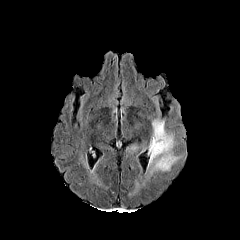
FLAIR MR.
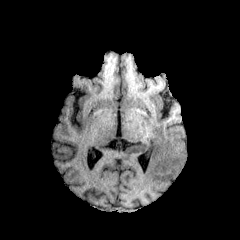
T1-weighted MRI.
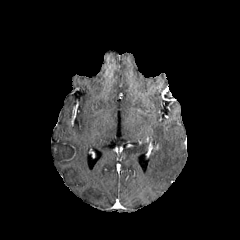
Post-contrast T1-weighted MR image.
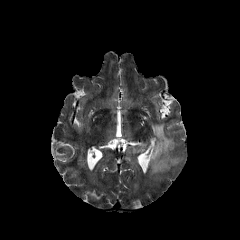
T2-weighted magnetic resonance.
Head. 240x240 px.
<segmentation>
  <edema>bbox=[146, 120, 178, 175]</edema>
</segmentation>